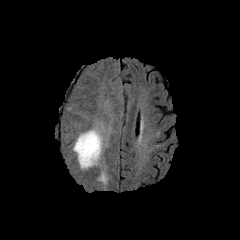
FLAIR MRI.
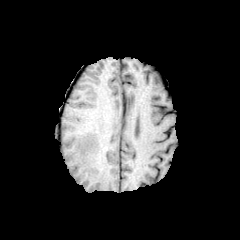
T1-weighted MRI.
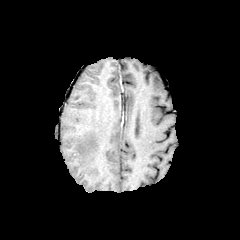
Same slice, post-contrast T1-weighted MRI.
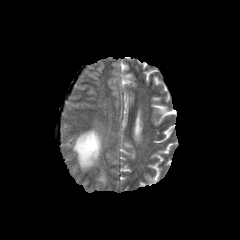
Same slice, T2-weighted magnetic resonance.
2 edema regions are bounded by bbox=[98, 173, 106, 182]; bbox=[73, 129, 102, 169].